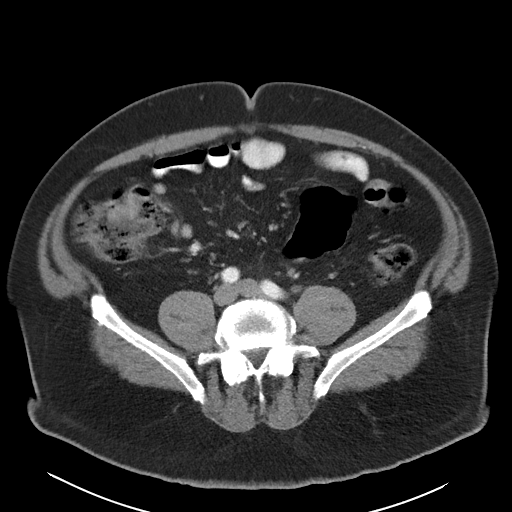 Image size 512x512 | CT image

Colon tumor: x1=108, y1=194, x2=140, y2=223.